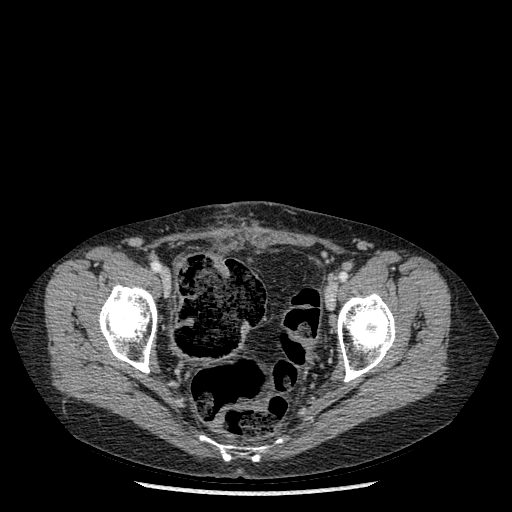
CT
3 bone regions appear at box(199, 435, 266, 461); box(98, 284, 157, 373); box(337, 292, 396, 382).